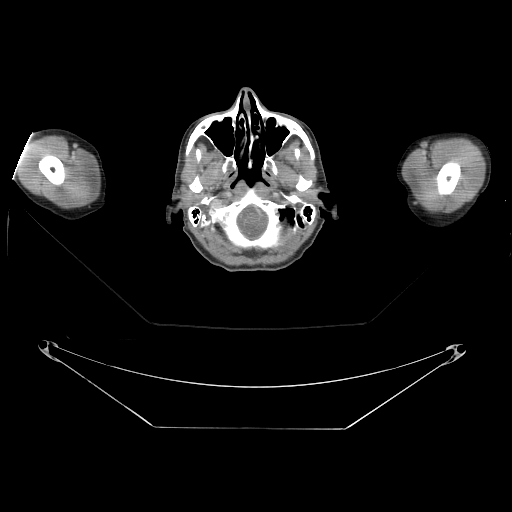

CT slice. 512x512. 12 bone regions are located at (left=39, top=154, right=64, bottom=184), (left=222, top=157, right=235, bottom=170), (left=201, top=189, right=283, bottom=247), (left=437, top=161, right=460, bottom=194), (left=196, top=149, right=201, bottom=161), (left=188, top=206, right=210, bottom=226), (left=255, top=98, right=314, bottom=159), (left=263, top=157, right=275, bottom=172), (left=186, top=97, right=239, bottom=154), (left=283, top=195, right=308, bottom=213), (left=296, top=175, right=311, bottom=191), (left=189, top=176, right=202, bottom=192).